CT.

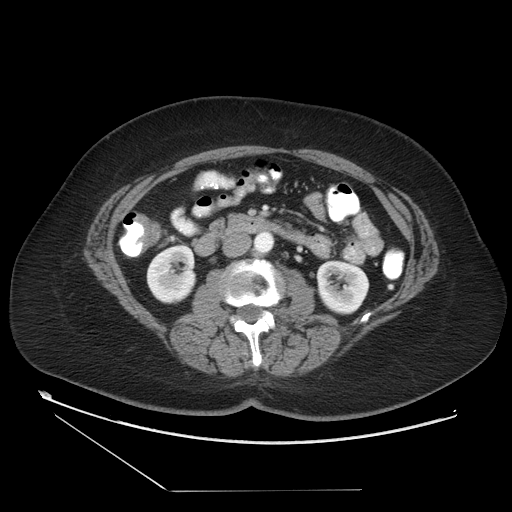
The colon tumor is located at [135, 215, 160, 248].